FLAIR magnetic resonance.
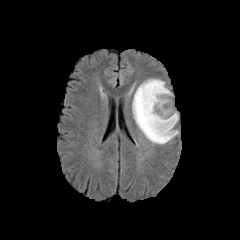
T1-weighted magnetic resonance.
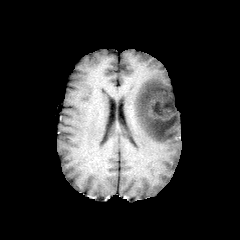
Post-contrast T1-weighted MRI.
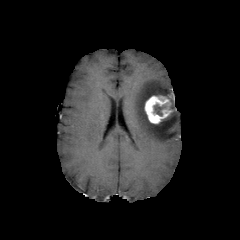
T2-weighted MR image.
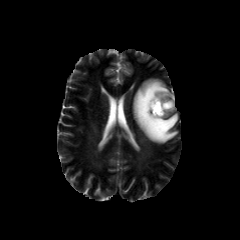
Head.
non-enhancing tumor core: rect(154, 104, 161, 114) | edema: rect(132, 78, 178, 144) | enhancing tumor: rect(144, 92, 176, 124)